Slice 109 of 130 | MR image | Cardiac
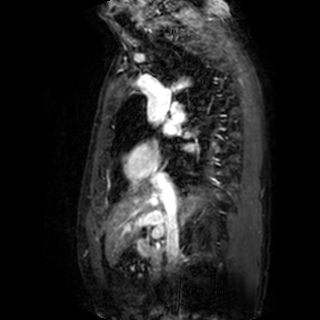

Annotated regions:
- left atrium: {"x1": 163, "y1": 125, "x2": 174, "y2": 134}